CT
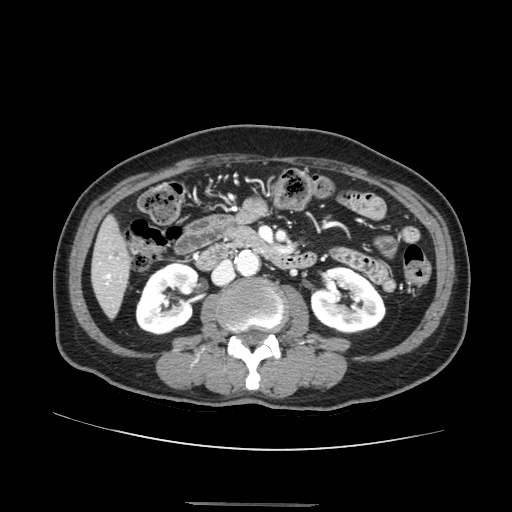 Findings:
* pancreas: x1=237 y1=228 x2=254 y2=240